CT slice. Slice index 202. 512x512.
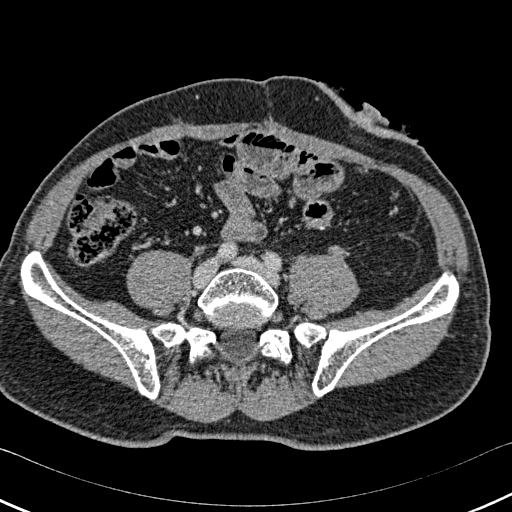

bone: bbox=[198, 268, 277, 325]; bbox=[21, 251, 159, 398]; bbox=[148, 323, 215, 361]; bbox=[294, 273, 458, 396]; bbox=[259, 330, 291, 363]